CT slice, Slice index 40 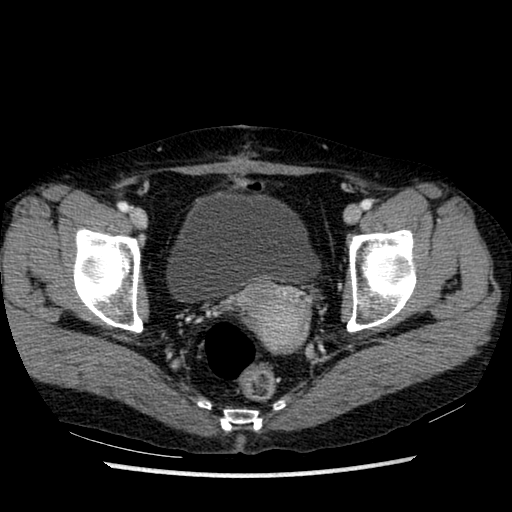 The urinary bladder is bounded by left=166, top=186, right=321, bottom=303.